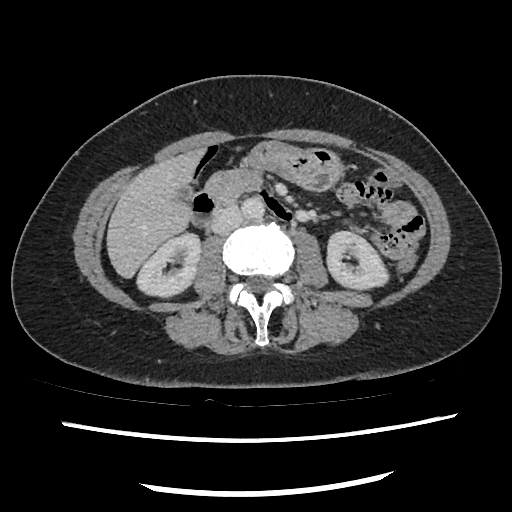
Abdomen; CT image
Pancreas: x1=209 y1=169 x2=261 y2=208.